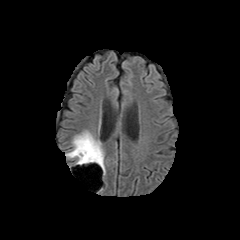
FLAIR MRI.
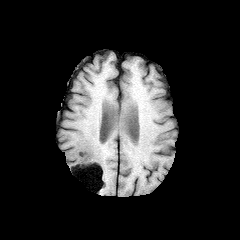
Same slice, T1-weighted magnetic resonance.
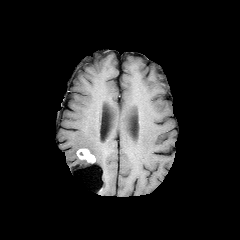
Post-contrast T1-weighted MRI.
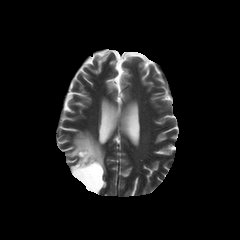
T2-weighted magnetic resonance.
Enhancing tumor: left=76, top=148, right=95, bottom=162.
Edema: left=66, top=130, right=105, bottom=175.
Non-enhancing tumor core: left=76, top=150, right=101, bottom=175.